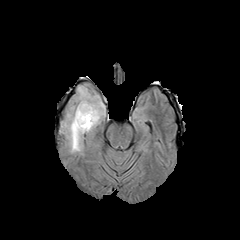
FLAIR MRI.
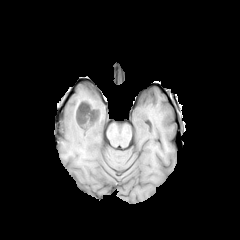
T1-weighted MR image of the same slice.
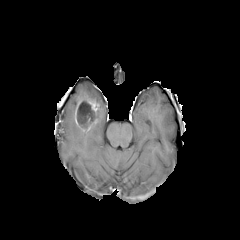
Post-contrast T1-weighted magnetic resonance.
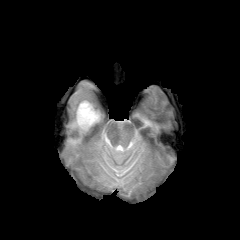
Same slice, T2-weighted MR image.
Head
Non-enhancing tumor core at 75 101 98 127.
Edema at 62 86 105 153.